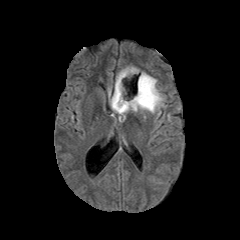
FLAIR magnetic resonance.
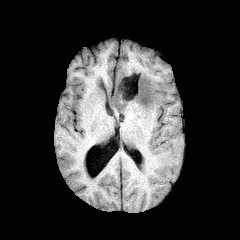
T1-weighted MR image.
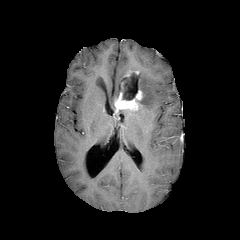
Post-contrast T1-weighted magnetic resonance.
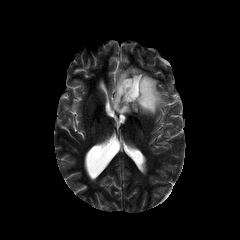
T2-weighted magnetic resonance of the same slice.
Brain
The non-enhancing tumor core is located at bbox(114, 78, 151, 106). 2 edema regions appear at bbox(108, 66, 165, 116); bbox(116, 110, 133, 121). The enhancing tumor lies within bbox(114, 89, 143, 111).